CT
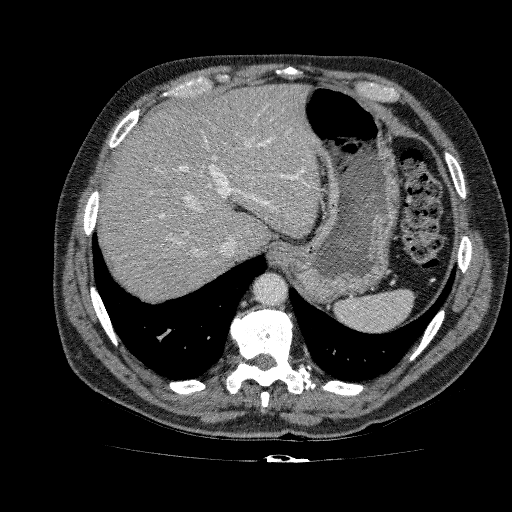 The liver appears at box=[99, 84, 319, 301].